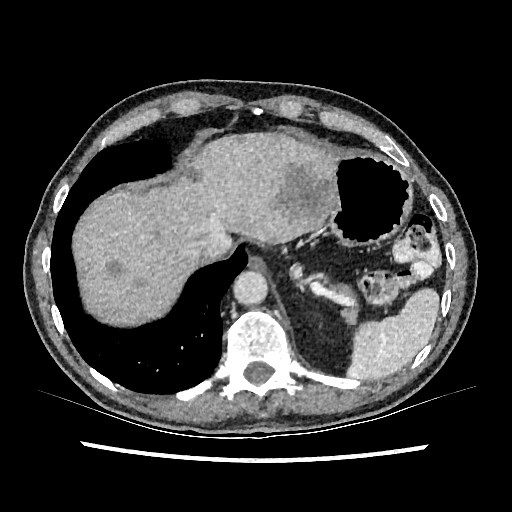

CT. 512x512 px. liver:
  - (left=77, top=134, right=335, bottom=322)
liver_lesion:
  - (left=270, top=162, right=333, bottom=227)
  - (left=188, top=169, right=201, bottom=182)
  - (left=153, top=230, right=160, bottom=239)
  - (left=234, top=135, right=246, bottom=144)
  - (left=107, top=261, right=124, bottom=277)
  - (left=131, top=276, right=150, bottom=289)